Slice index 93; CT slice
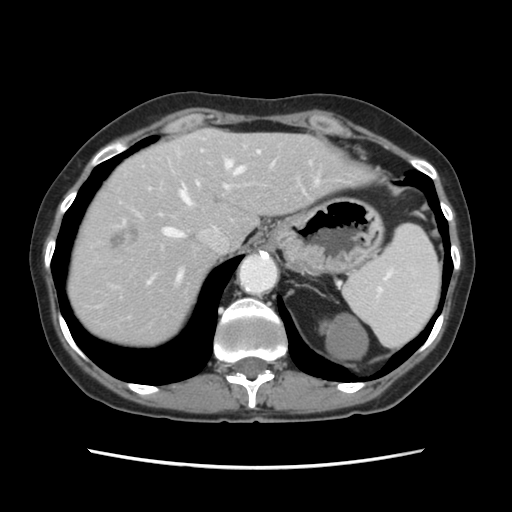

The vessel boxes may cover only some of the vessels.
Hepatic vessel = box=[257, 150, 259, 153]; box=[146, 280, 150, 284]; box=[226, 160, 231, 168]; box=[196, 182, 198, 185]; box=[224, 185, 227, 188]; box=[233, 167, 243, 174]; box=[163, 228, 181, 237]; box=[180, 190, 189, 203].
Liver tumor = box=[128, 226, 139, 240]; box=[111, 232, 125, 248].